CT. 512x512 px. Slice 518/537.
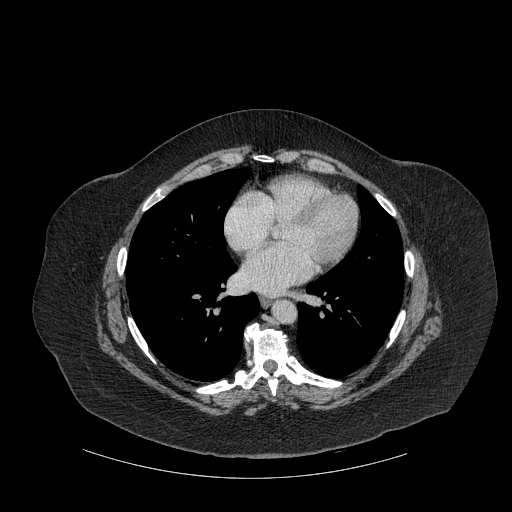 lung:
  - <box>126,168,259,381</box>
  - <box>297,187,403,377</box>
bone:
  - <box>117,248,126,274</box>
  - <box>377,196,395,215</box>
  - <box>197,323,341,395</box>
  - <box>128,318,155,362</box>
  - <box>254,155,273,161</box>
  - <box>387,311,405,346</box>
  - <box>143,189,163,210</box>
  - <box>405,251,414,276</box>